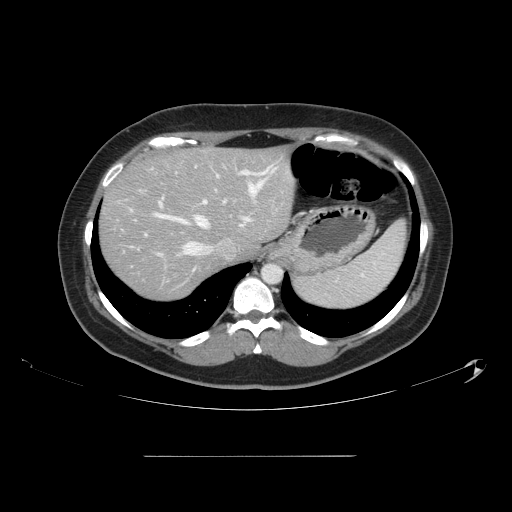

512x512. CT slice. Liver.

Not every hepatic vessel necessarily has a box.
Annotated regions:
- hepatic vessel: 159 199 161 206, 195 215 207 226, 249 179 266 194, 157 253 160 255, 240 170 249 174, 203 200 206 203, 253 165 275 175, 183 242 200 253, 241 217 248 225, 157 214 186 222, 209 249 210 251